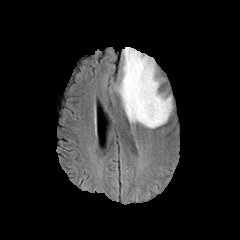
FLAIR MR image.
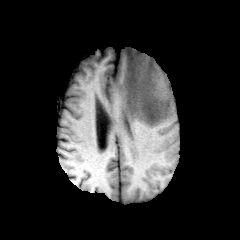
Same slice, T1-weighted MR.
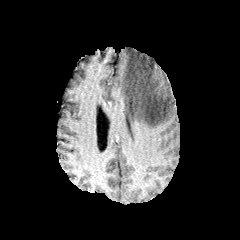
Post-contrast T1-weighted magnetic resonance of the same slice.
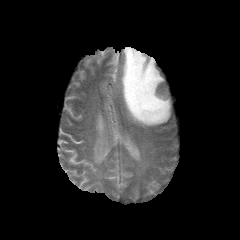
Same slice, T2-weighted MRI.
The edema is bounded by 117 47 171 128.